CT image; 512x512 px; Field of view 487x487 mm; Abdomen 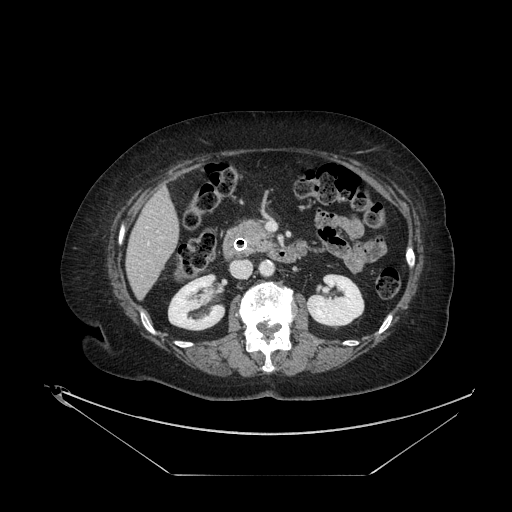 {
  "pancreas": [
    "region(237, 220, 274, 254)"
  ]
}